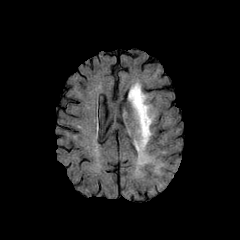
FLAIR MR.
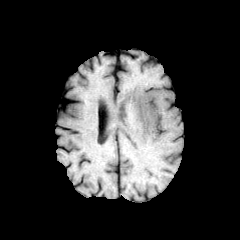
Same slice, T1-weighted MR.
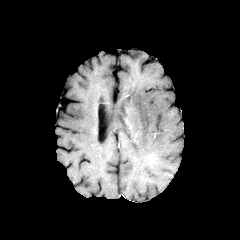
Post-contrast T1-weighted MR image.
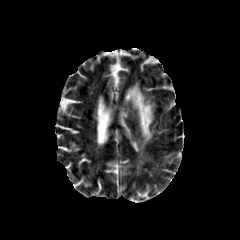
T2-weighted MRI of the same slice.
Head. 240x240 px.
<segmentation>
  <edema><box>128,83,154,164</box></edema>
</segmentation>